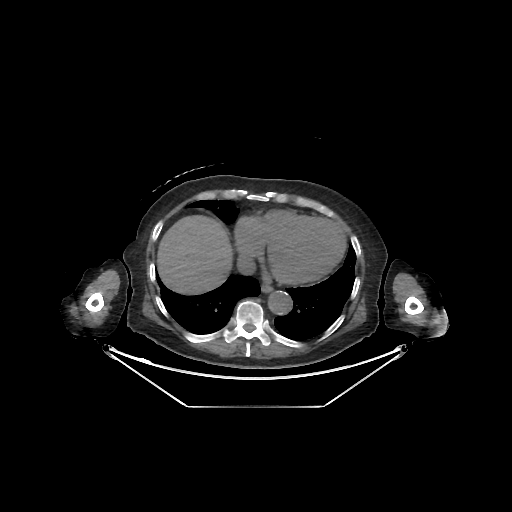

CT slice.

The liver is bounded by <box>157,216,232,293</box>. 3 lung regions are located at <box>274,244,356,340</box>, <box>156,272,260,334</box>, <box>185,200,240,225</box>. 11 bone regions are located at <box>351,237,360,255</box>, <box>325,316,343,336</box>, <box>223,301,300,356</box>, <box>185,332,217,342</box>, <box>405,296,423,315</box>, <box>352,279,359,297</box>, <box>149,264,154,280</box>, <box>156,297,166,315</box>, <box>247,192,275,200</box>, <box>85,292,103,312</box>, <box>152,222,162,240</box>.